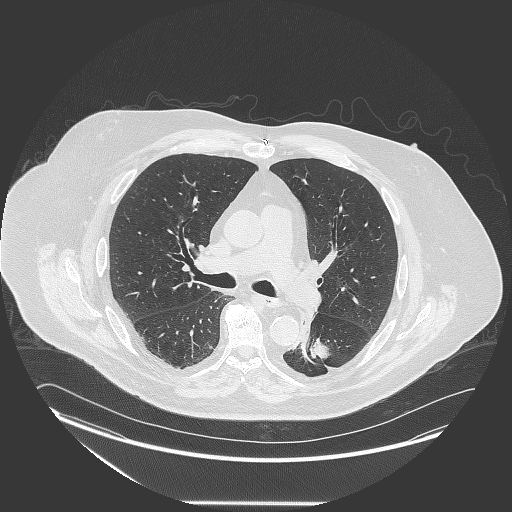
CT, Thorax
Annotated regions:
- lung tumor: rect(286, 307, 332, 370)